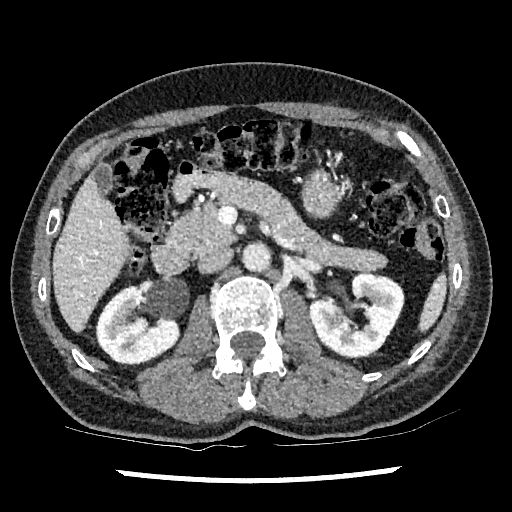

Computed tomography | 512x512
liver:
  - 53,172,129,332
kidney:
  - 97,287,178,362
  - 310,274,403,356